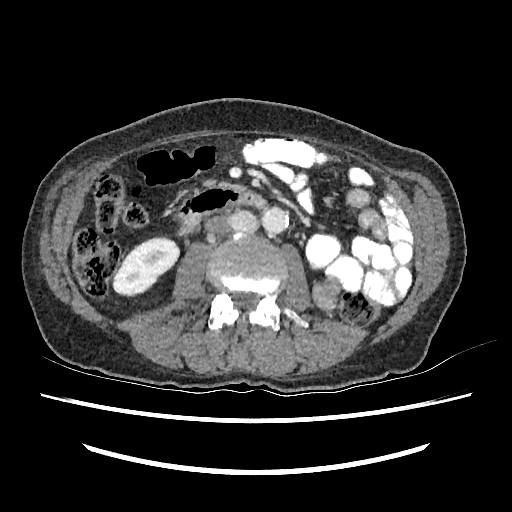 Abdomen. CT.

kidney:
  - (left=113, top=239, right=178, bottom=294)